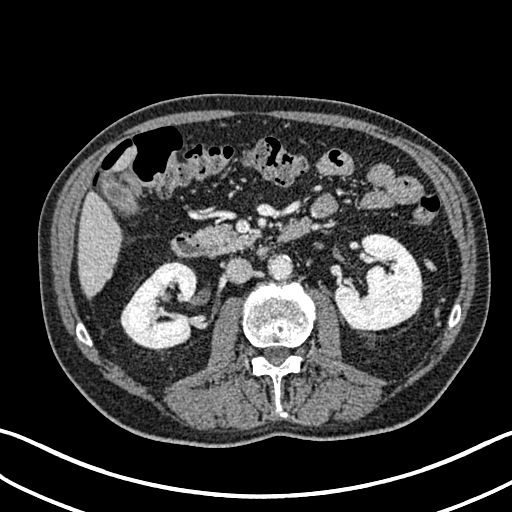

Image size 512x512. CT scan slice. Abdomen.
{
  "kidney": [
    "x1=121, y1=263, x2=195, y2=348",
    "x1=335, y1=234, x2=421, y2=329"
  ],
  "liver": [
    "x1=112, y1=147, x2=136, y2=171",
    "x1=78, y1=190, x2=120, y2=296"
  ]
}